Head
FLAIR MR image.
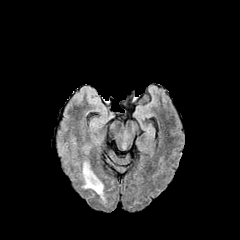
T1-weighted magnetic resonance.
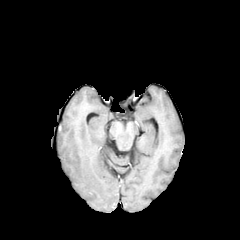
Post-contrast T1-weighted MR.
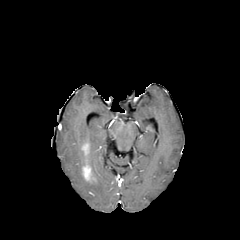
T2-weighted MRI.
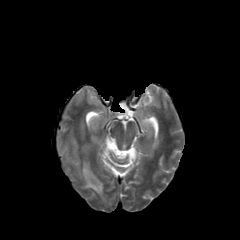
2 enhancing tumor regions are bounded by left=82, top=143, right=89, bottom=154; left=82, top=166, right=93, bottom=182. 2 edema regions appear at left=82, top=170, right=105, bottom=201; left=93, top=119, right=107, bottom=126.